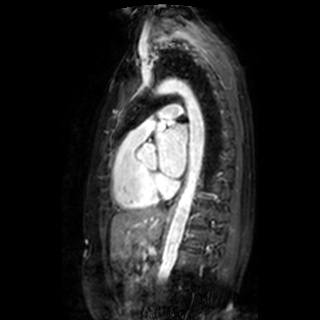
MR; Cardiac
Left atrium at x1=155, y1=125, x2=186, y2=177.